512x512 px, Pelvis, Slice index 97, CT 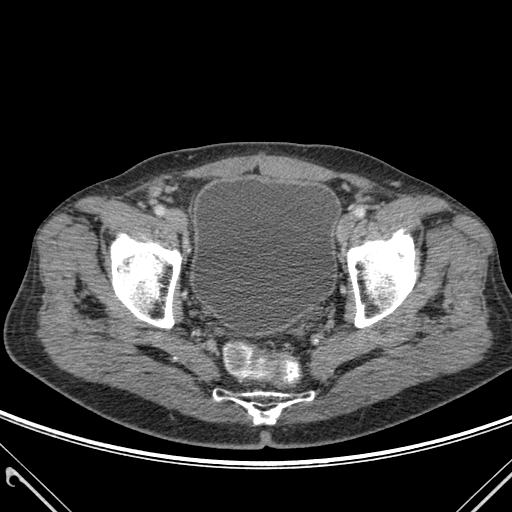 bone:
  - (111,234,181,327)
  - (227,392,313,423)
  - (347,229,415,327)
  - (213,391,226,400)
urinary_bladder:
  - (193,179,338,321)